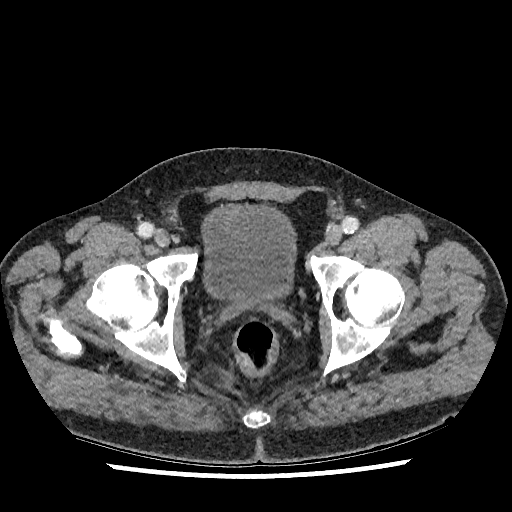
Lower abdomen; CT image
Urinary bladder — 202 203 296 309.